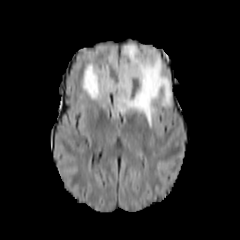
FLAIR MR.
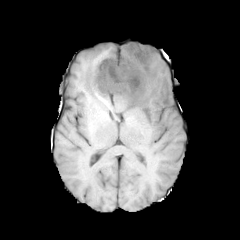
T1-weighted MR image of the same slice.
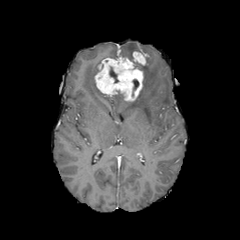
Same slice, post-contrast T1-weighted magnetic resonance.
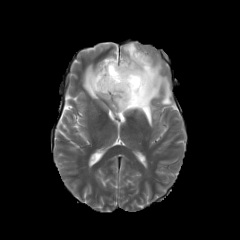
T2-weighted MRI.
Image size 240x240
Edema: bounding box (left=82, top=43, right=172, bottom=126).
Non-enhancing tumor core: bounding box (left=110, top=66, right=119, bottom=82), (left=112, top=91, right=124, bottom=100), (left=131, top=79, right=138, bottom=97).
Enhancing tumor: bounding box (left=95, top=52, right=148, bottom=101).